Slice 33/155 | Image width 240 mm | Brain
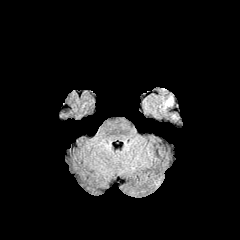
FLAIR magnetic resonance.
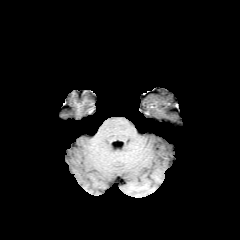
T1-weighted MR.
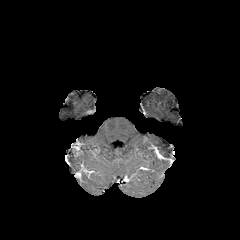
Post-contrast T1-weighted MR image.
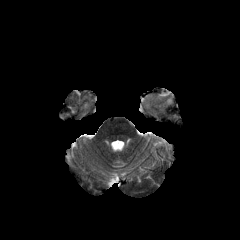
T2-weighted MRI of the same slice.
The edema is at x1=159 y1=93 x2=173 y2=110.